FLAIR MR.
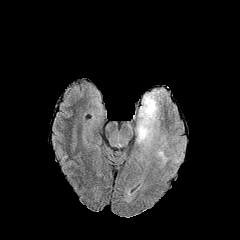
T1-weighted MR image.
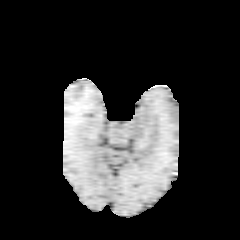
Post-contrast T1-weighted MR.
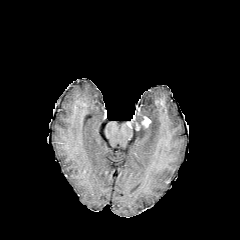
T2-weighted magnetic resonance.
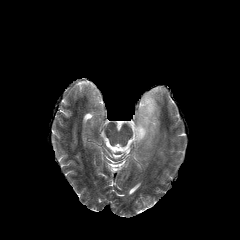
Head.
{"non-enhancing_tumor_core": ["box=[135, 116, 143, 132]"], "enhancing_tumor": ["box=[130, 107, 151, 130]"], "edema": ["box=[156, 142, 168, 164]", "box=[135, 88, 167, 150]"]}